FLAIR MR.
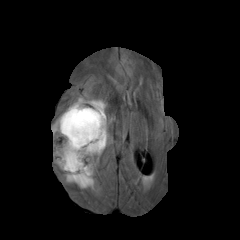
T1-weighted MRI.
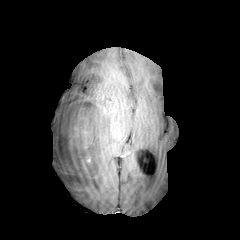
Post-contrast T1-weighted magnetic resonance.
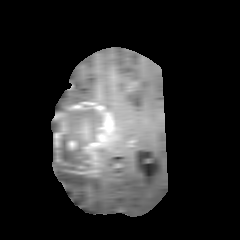
T2-weighted MR image.
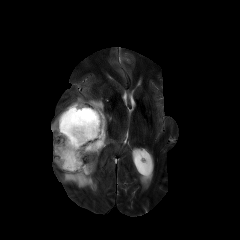
Edema — [51,86,106,136], [53,138,96,189].
Non-enhancing tumor core — [55,109,95,172].
Enhancing tumor — [67,102,112,175], [55,113,69,147], [67,140,78,149].